Head
FLAIR magnetic resonance.
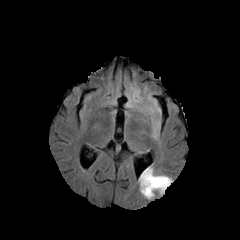
T1-weighted MR image.
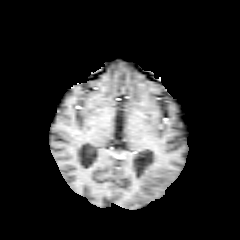
Post-contrast T1-weighted magnetic resonance.
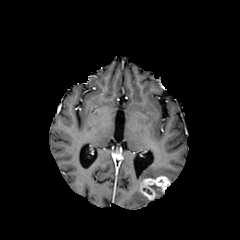
T2-weighted MR.
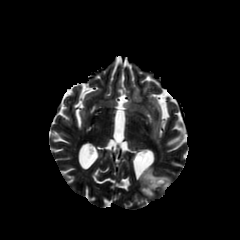
{
  "edema": [
    "bbox(153, 187, 164, 196)",
    "bbox(137, 164, 158, 199)"
  ],
  "enhancing_tumor": [
    "bbox(140, 176, 170, 200)"
  ]
}